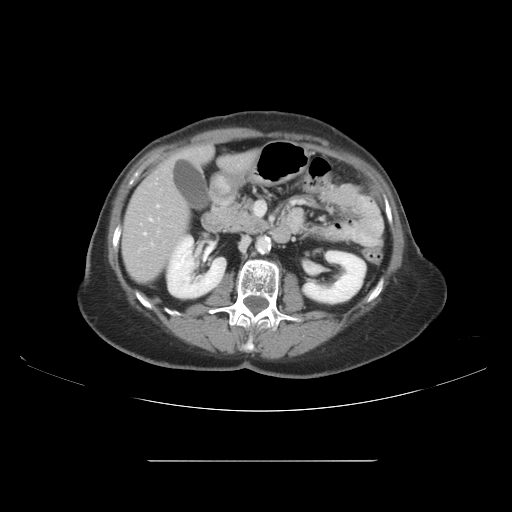

Computed tomography, 512x512
The pancreas lies within {"x1": 217, "y1": 198, "x2": 268, "y2": 234}.